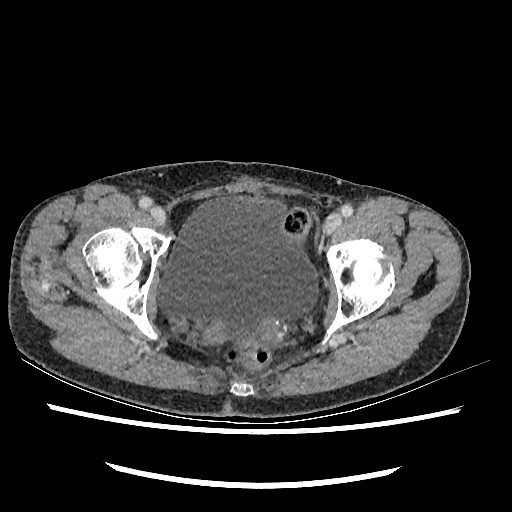 CT image | Lower abdomen
* urinary bladder: [x1=157, y1=196, x2=317, y2=343]